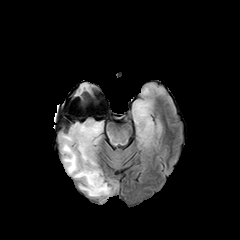
FLAIR MR image.
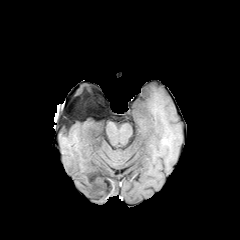
Same slice, T1-weighted MRI.
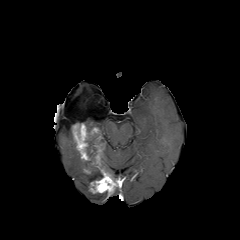
Post-contrast T1-weighted MR of the same slice.
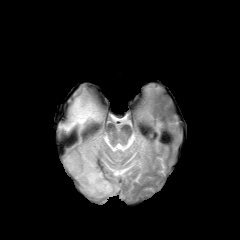
T2-weighted MR of the same slice.
2 enhancing tumor regions are located at bbox(89, 172, 117, 194); bbox(73, 123, 93, 160). 3 edema regions are located at bbox(61, 116, 106, 198); bbox(96, 138, 103, 159); bbox(133, 103, 152, 125). 2 non-enhancing tumor core regions are located at bbox(82, 126, 122, 197); bbox(72, 124, 79, 145).